CT scan slice, 512x512 px
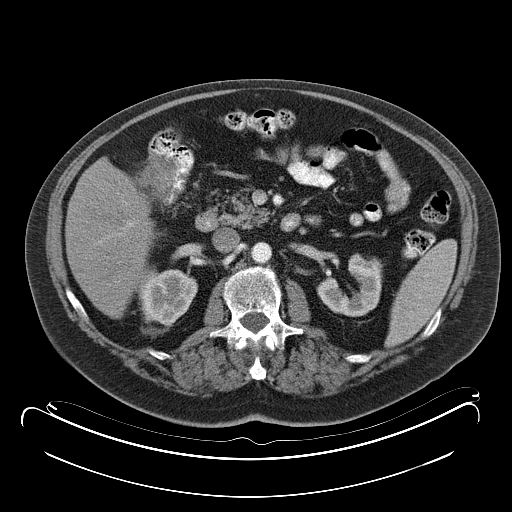
The colon tumor is bounded by [x1=139, y1=153, x2=175, y2=196].